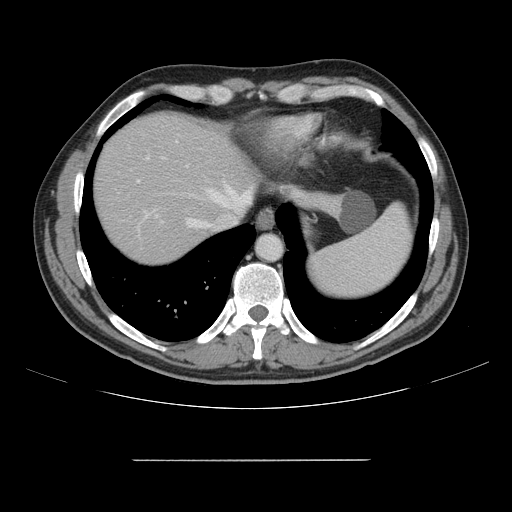 Liver. CT image.
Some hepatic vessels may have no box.
Hepatic vessel at 244:190:248:192, 186:165:187:166, 155:215:158:218, 186:218:193:226, 137:180:138:181, 144:210:151:218, 225:185:235:194, 145:156:148:158.